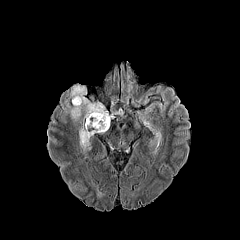
FLAIR MR image.
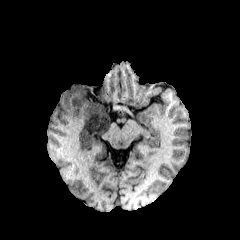
T1-weighted MR image.
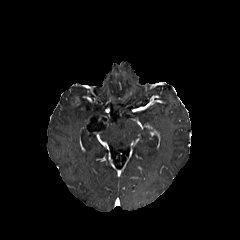
Post-contrast T1-weighted MR image of the same slice.
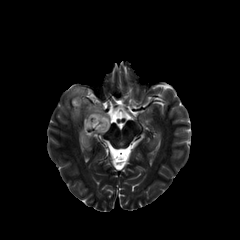
T2-weighted MR of the same slice.
240x240 px.
non-enhancing tumor core: 85, 111, 110, 135 | edema: 80, 129, 93, 158; 62, 86, 104, 127